Slice 77 of 102 | CT image

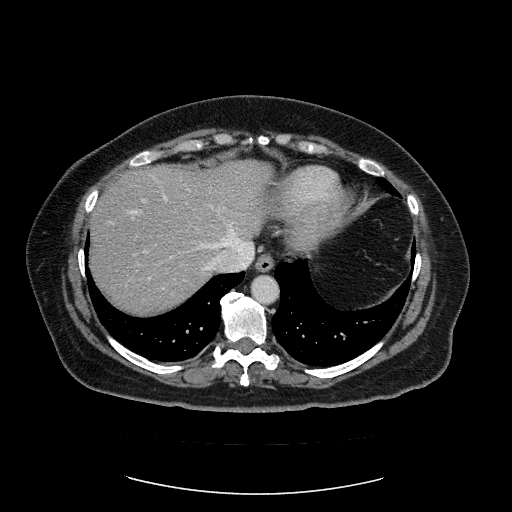 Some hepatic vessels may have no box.
Segmented structures:
* hepatic vessel: left=206, top=265, right=212, bottom=269; left=132, top=214, right=134, bottom=218; left=149, top=277, right=150, bottom=280; left=201, top=229, right=252, bottom=247; left=144, top=250, right=147, bottom=252; left=164, top=196, right=167, bottom=200; left=108, top=221, right=111, bottom=222; left=214, top=258, right=216, bottom=259; left=129, top=209, right=141, bottom=213; left=141, top=198, right=146, bottom=202